320x320. Slice index 64. Magnetic resonance. Cardiac.

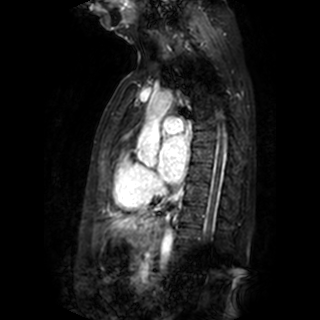

Left atrium: bounding box left=159, top=135, right=186, bottom=182.